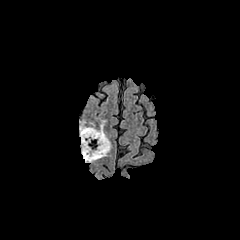
FLAIR magnetic resonance.
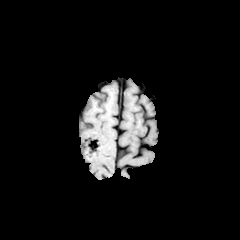
T1-weighted MRI.
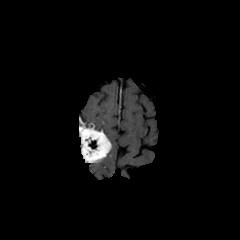
Same slice, post-contrast T1-weighted MR.
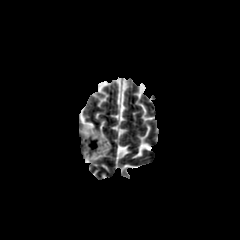
T2-weighted MR image.
Segmented structures:
• edema: box=[94, 123, 105, 133]
• enhancing tumor: box=[79, 120, 111, 162]
• non-enhancing tumor core: box=[88, 140, 97, 148]